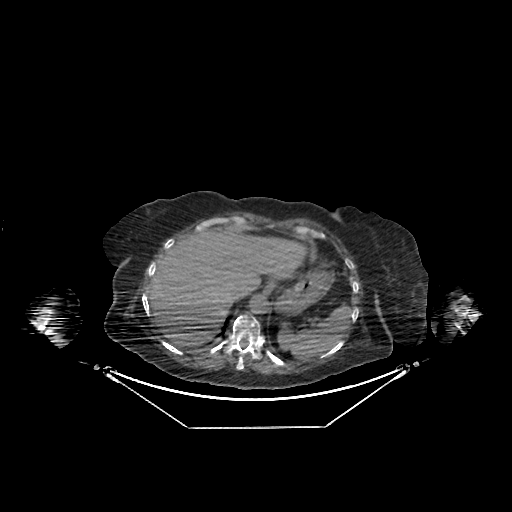

Liver, Computed tomography
liver:
  - box(149, 225, 316, 351)